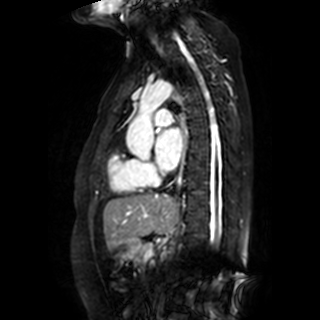 MR image

Segmented structures:
• left atrium: [155,128,182,170]